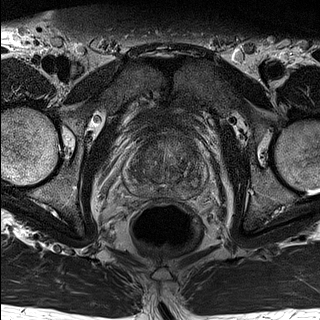
T2-weighted magnetic resonance.
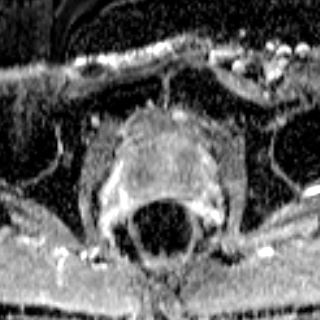
ADC MR.
Pelvis.
Prostate peripheral zone: bounding box left=125, top=165, right=207, bottom=197.
Prostate transition zone: bounding box left=126, top=140, right=204, bottom=184.